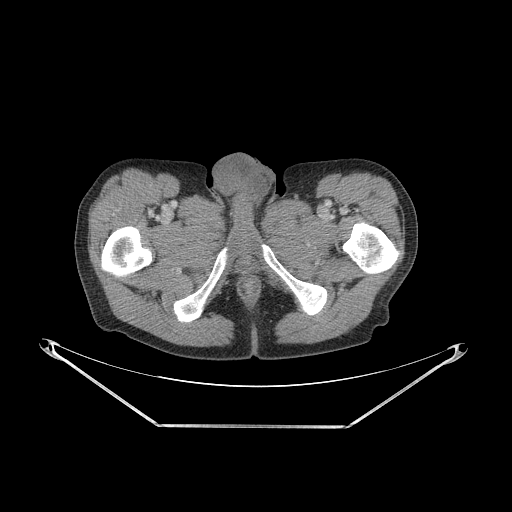 Computed tomography
<segmentation>
  <bone>region(262, 245, 326, 314); region(101, 226, 151, 276); region(174, 248, 226, 321); region(343, 222, 399, 273)</bone>
</segmentation>